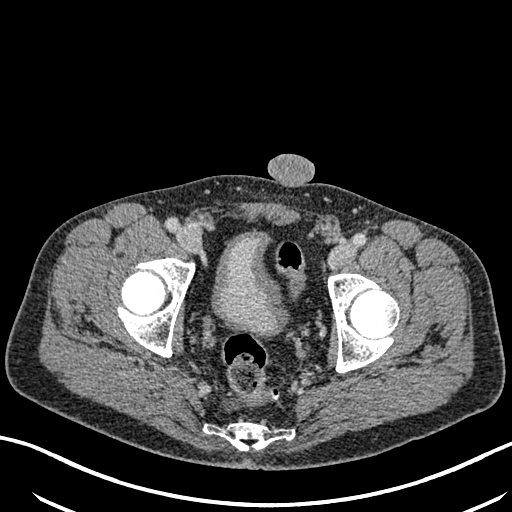 512x512 px; CT scan slice; Pelvis
<segmentation>
  <urinary_bladder>box=[217, 235, 277, 333]</urinary_bladder>
</segmentation>